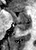 36x50; Magnetic resonance

Anterior hippocampus = (x1=8, y1=8, x2=30, y2=22).
Posterior hippocampus = (x1=16, y1=23, x2=29, y2=33).